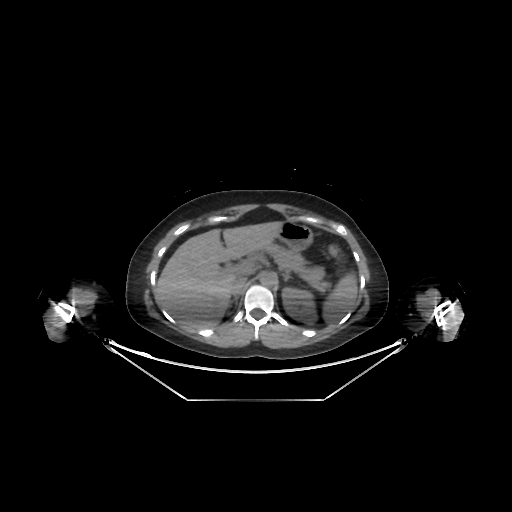

CT scan slice
The kidney is at bbox=[281, 286, 317, 324]. The liver is at bbox=[154, 223, 281, 333].